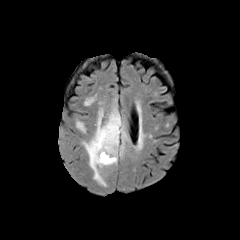
FLAIR MRI.
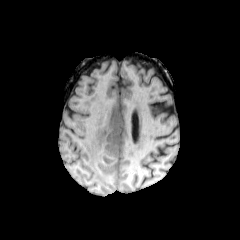
T1-weighted MR image.
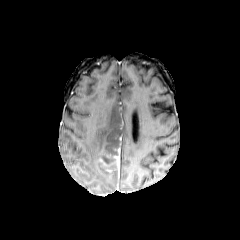
Same slice, post-contrast T1-weighted MR image.
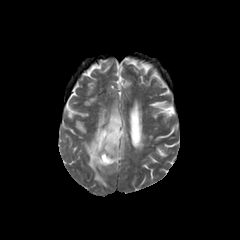
T2-weighted magnetic resonance of the same slice.
240x240 px
The edema is bounded by (81,102,129,187). The non-enhancing tumor core appears at (100,146,120,164). The enhancing tumor is located at (99,148,120,172).